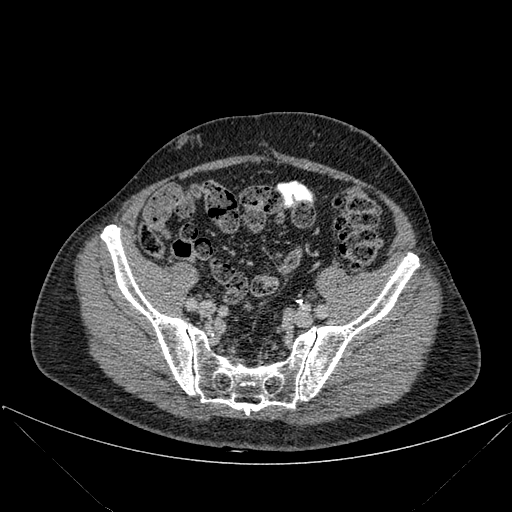 Computed tomography. 512x512 px.
The bone is at [x1=101, y1=225, x2=419, y2=414].